FLAIR MR.
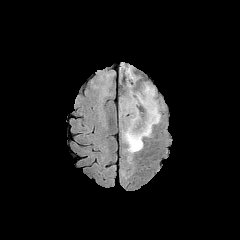
T1-weighted magnetic resonance.
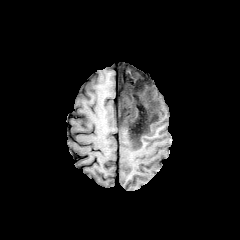
Post-contrast T1-weighted MR.
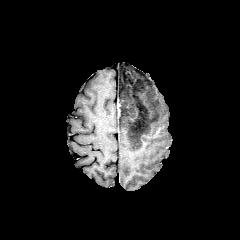
T2-weighted magnetic resonance.
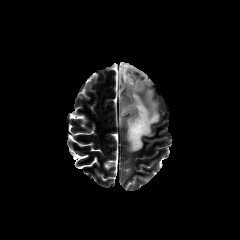
Findings:
- non-enhancing tumor core: [119,69,157,142]
- edema: [120,65,162,136], [119,112,149,165]